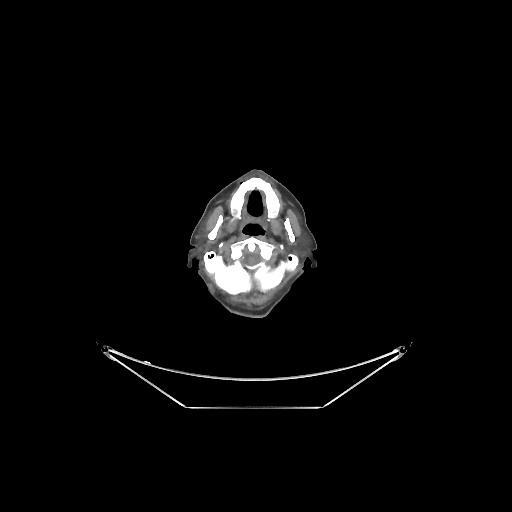

CT; 512x512
Annotated regions:
* bone: {"x1": 208, "y1": 214, "x2": 222, "y2": 239}, {"x1": 284, "y1": 218, "x2": 294, "y2": 242}, {"x1": 230, "y1": 178, "x2": 280, "y2": 220}, {"x1": 204, "y1": 237, "x2": 298, "y2": 294}
* brain: {"x1": 241, "y1": 256, "x2": 256, "y2": 267}